Liver | CT slice
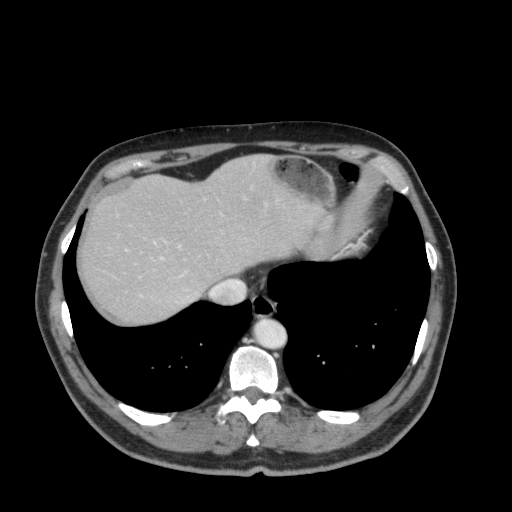 Liver — [82,156,326,322].